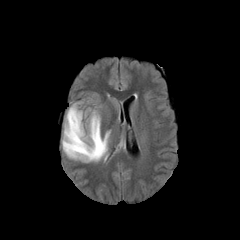
FLAIR MRI.
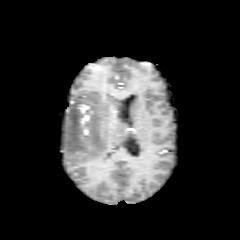
T1-weighted MR image.
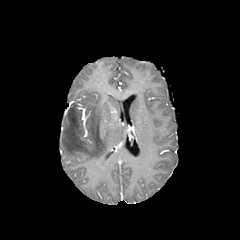
Post-contrast T1-weighted magnetic resonance of the same slice.
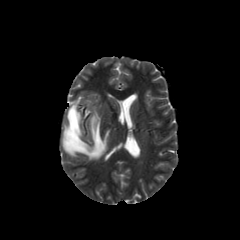
T2-weighted MR image.
Edema at 62,103,109,161.